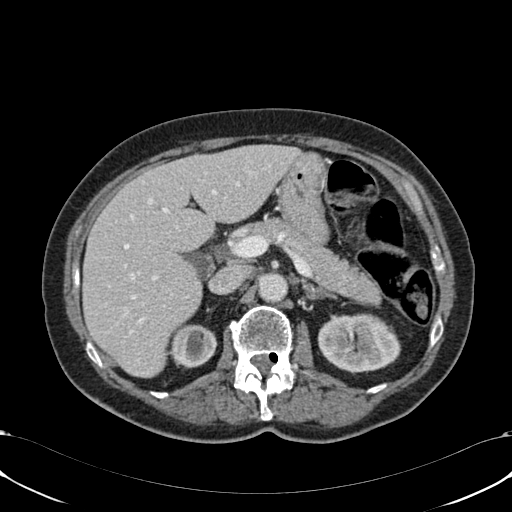
CT. 512x512.
The liver appears at [83, 145, 302, 377]. 2 kidney regions are bounded by [168, 320, 216, 366], [318, 315, 399, 370].